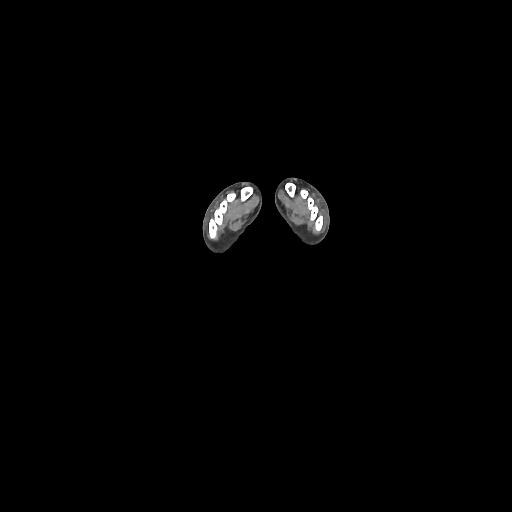
CT scan slice. <segmentation>
  <bone>bbox=[285, 183, 295, 197]; bbox=[241, 187, 252, 201]; bbox=[300, 190, 322, 230]; bbox=[209, 193, 235, 238]</bone>
</segmentation>